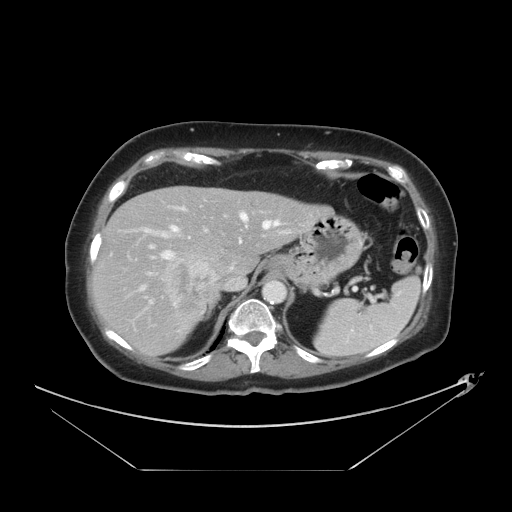

CT image. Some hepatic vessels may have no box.
Segmented structures:
• hepatic vessel: box=[127, 229, 135, 231]; box=[142, 226, 178, 237]; box=[148, 273, 155, 274]; box=[150, 245, 153, 247]; box=[161, 250, 174, 259]; box=[280, 230, 290, 233]; box=[239, 239, 241, 242]; box=[140, 286, 145, 290]; box=[262, 220, 279, 229]; box=[173, 206, 185, 209]; box=[240, 212, 247, 226]; box=[204, 229, 207, 231]; box=[152, 256, 154, 257]; box=[149, 299, 153, 303]
• liver tumor: box=[160, 259, 220, 313]